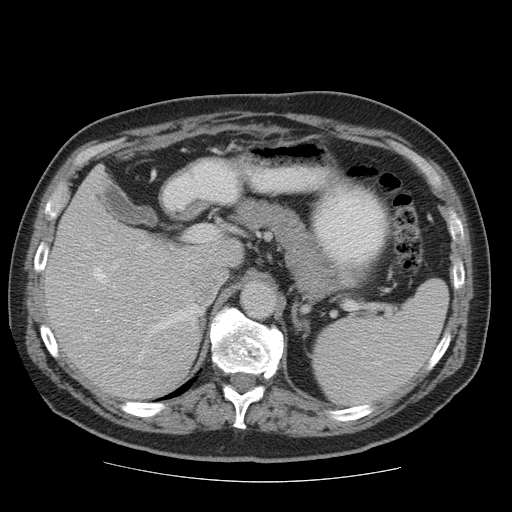
CT slice
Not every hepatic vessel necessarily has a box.
partial: true
hepatic_vessel:
  # 15 of 24 shown
  - x1=138, y1=243, x2=149, y2=249
  - x1=93, y1=267, x2=108, y2=283
  - x1=95, y1=308, x2=98, y2=311
  - x1=88, y1=243, x2=92, y2=245
  - x1=164, y1=253, x2=167, y2=257
  - x1=158, y1=260, x2=162, y2=267
  - x1=137, y1=348, x2=150, y2=362
  - x1=144, y1=337, x2=149, y2=341
  - x1=153, y1=270, x2=156, y2=272
  - x1=147, y1=304, x2=201, y2=333
  - x1=148, y1=303, x2=151, y2=305
  - x1=138, y1=317, x2=142, y2=326
  - x1=109, y1=260, x2=122, y2=269
  - x1=186, y1=228, x2=199, y2=241
  - x1=120, y1=348, x2=124, y2=351
liver_tumor:
  - x1=122, y1=295, x2=137, y2=308